FLAIR MR.
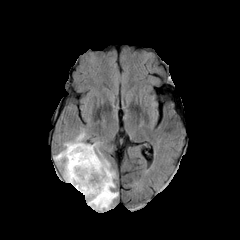
T1-weighted MR.
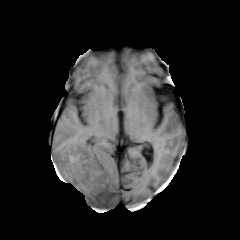
Post-contrast T1-weighted MRI.
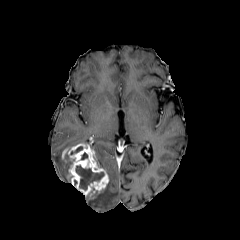
T2-weighted MR image.
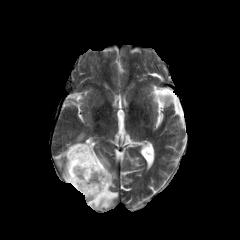
Enhancing tumor: (62,137,109,199).
Non-enhancing tumor core: (76,166,103,189).
Edema: (54,150,69,182), (64,131,88,149), (86,138,117,210).